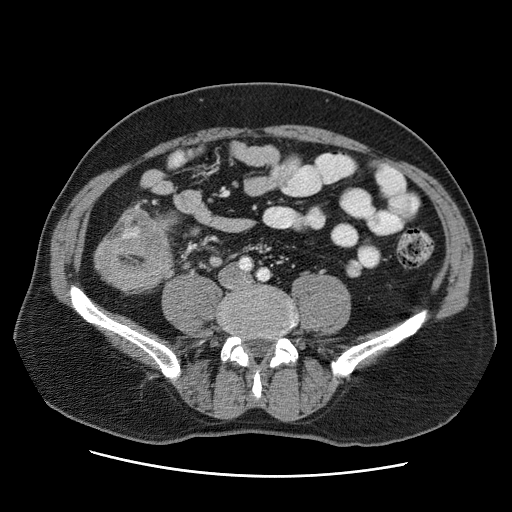
CT scan slice

The colon tumor lies within l=94, t=209, r=170, b=289.